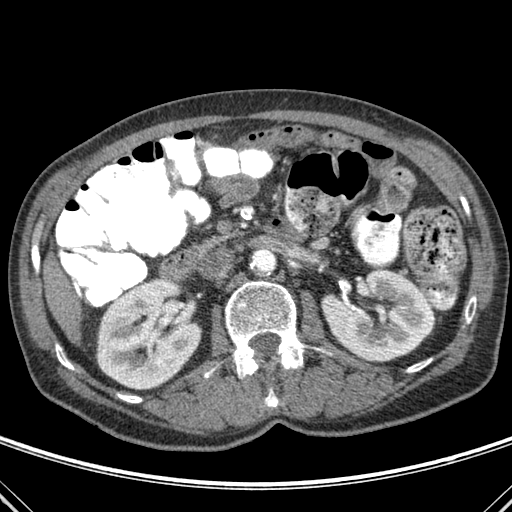

CT scan slice. liver:
  - (left=44, top=251, right=82, bottom=339)
bone:
  - (left=406, top=358, right=431, bottom=372)
  - (left=339, top=280, right=349, bottom=300)
  - (left=55, top=344, right=73, bottom=369)
  - (left=265, top=388, right=277, bottom=406)
  - (left=241, top=207, right=253, bottom=219)
  - (left=117, top=394, right=141, bottom=402)
  - (left=225, top=281, right=306, bottom=377)
  - (left=465, top=296, right=476, bottom=323)
  - (left=32, top=245, right=39, bottom=272)
kidney:
  - (left=323, top=271, right=434, bottom=360)
  - (left=376, top=306, right=385, bottom=320)
  - (left=174, top=302, right=193, bottom=322)
  - (left=98, top=280, right=200, bottom=388)